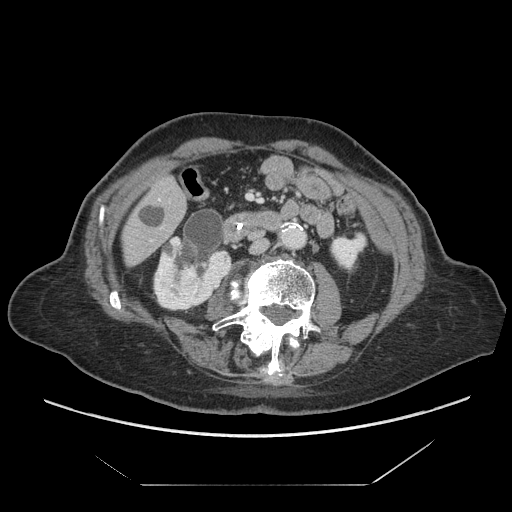 Abdomen; CT; Image size 512x512
Pancreas at l=224, t=201, r=236, b=211.